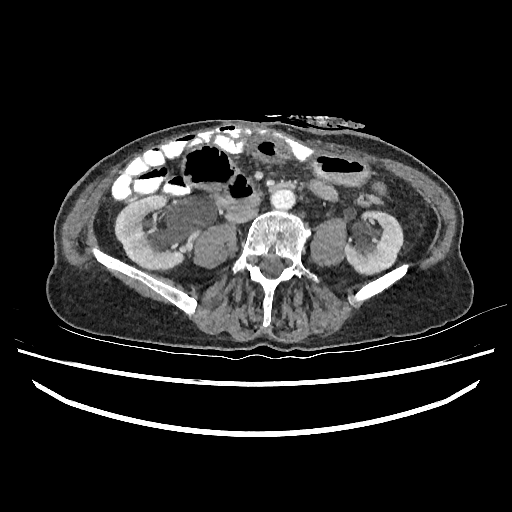

Abdomen, Image size 512x512, CT slice
Kidney = 180,234,195,251; 345,212,402,273; 115,196,182,268.